Hippocampus | MRI slice
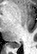
The posterior hippocampus is at x1=9 y1=42 x2=20 y2=47.